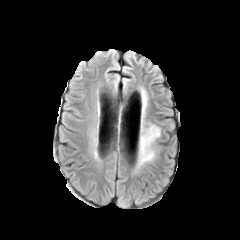
FLAIR MRI.
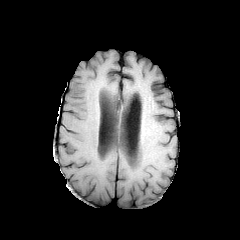
T1-weighted MR image of the same slice.
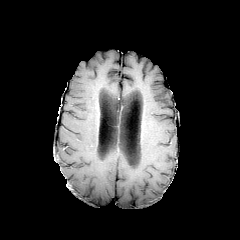
Same slice, post-contrast T1-weighted MR image.
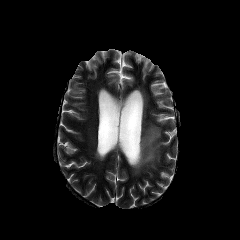
T2-weighted magnetic resonance of the same slice.
The edema is bounded by (138, 124, 160, 165).